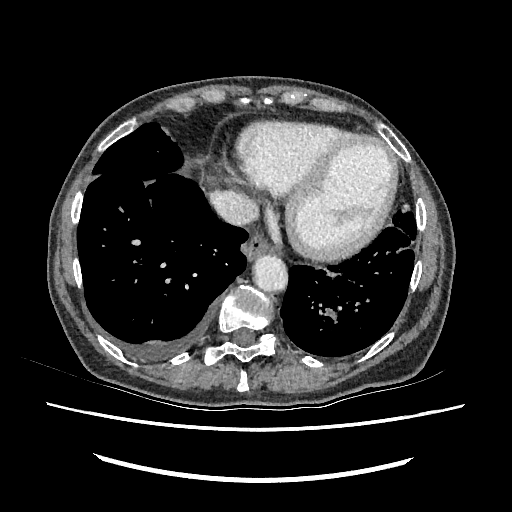

CT
liver: 206:177:215:182